Slice 91/155. Head.
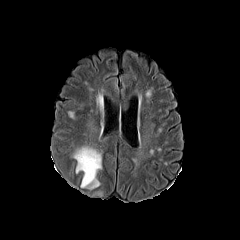
FLAIR MRI.
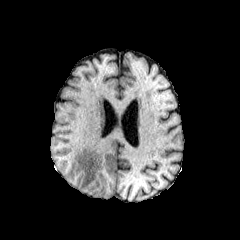
Same slice, T1-weighted MR image.
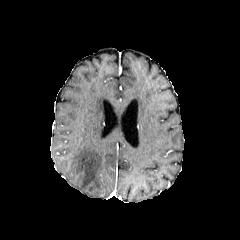
Post-contrast T1-weighted MR image.
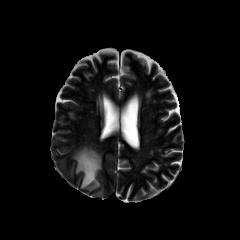
T2-weighted magnetic resonance.
{"edema": [{"x1": 73, "y1": 147, "x2": 101, "y2": 189}]}